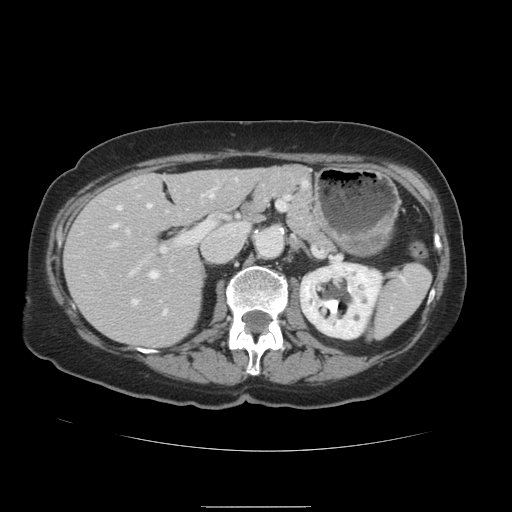 CT scan slice
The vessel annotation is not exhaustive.
12 hepatic vessel regions are bounded by <bbox>126, 229, 127, 231</bbox>, <bbox>146, 203, 151, 208</bbox>, <bbox>131, 300, 136, 304</bbox>, <bbox>109, 243, 114, 246</bbox>, <bbox>160, 247, 165, 253</bbox>, <bbox>116, 205, 120, 209</bbox>, <bbox>162, 310, 165, 315</bbox>, <bbox>111, 224, 116, 228</bbox>, <bbox>201, 187, 216, 197</bbox>, <bbox>148, 271, 156, 278</bbox>, <bbox>235, 178, 236, 179</bbox>, <bbox>129, 271, 132, 274</bbox>.